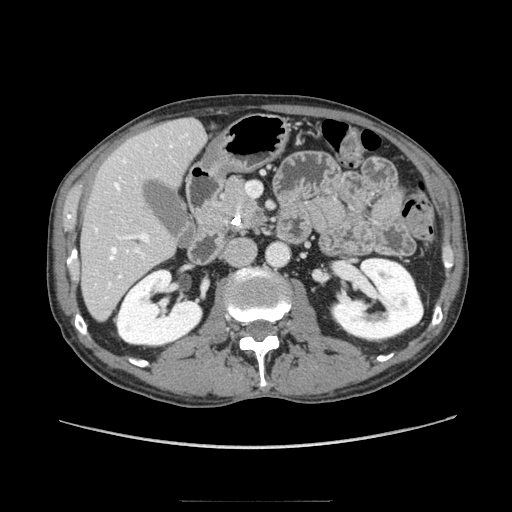

CT scan slice

The pancreas is bounded by (left=199, top=178, right=263, bottom=230). The pancreatic tumor is bounded by (left=225, top=181, right=245, bottom=206).